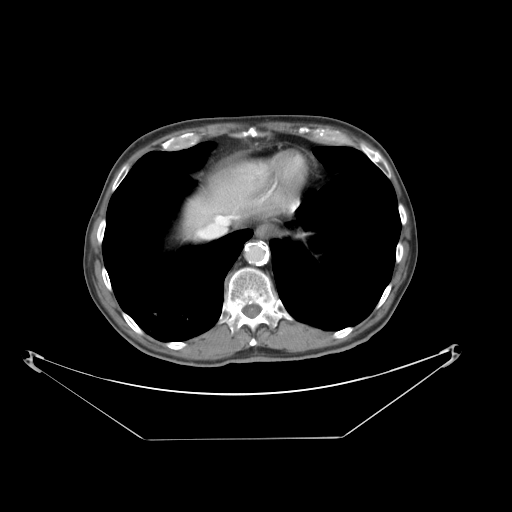
CT image
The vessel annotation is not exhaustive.
The liver tumor is located at <bbox>231, 160, 244, 169</bbox>. 2 hepatic vessel regions are bounded by <bbox>224, 217, 228, 221</bbox>, <bbox>214, 216, 223, 222</bbox>.